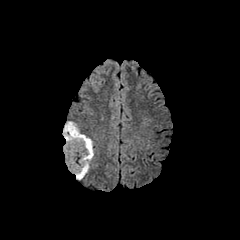
FLAIR MR.
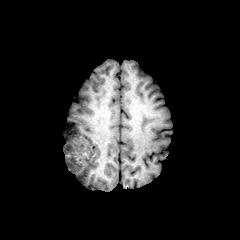
Same slice, T1-weighted MRI.
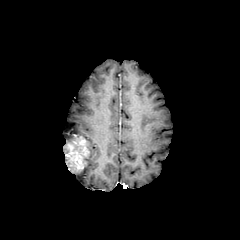
Post-contrast T1-weighted MR image.
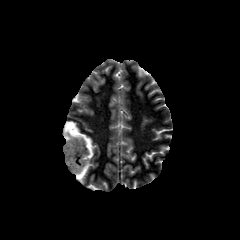
T2-weighted MR of the same slice.
The edema appears at left=64, top=121, right=95, bottom=179. The non-enhancing tumor core is at left=66, top=123, right=89, bottom=174. The enhancing tumor appears at left=67, top=142, right=83, bottom=171.